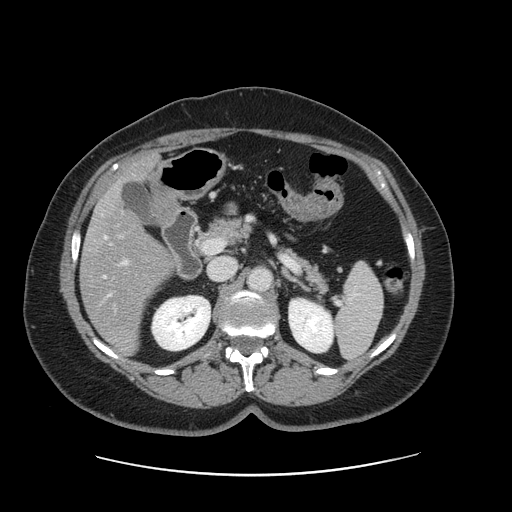

CT image | Image size 512x512
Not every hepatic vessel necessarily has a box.
hepatic_vessel:
  - [x1=103, y1=276, x2=105, y2=277]
  - [x1=104, y1=236, x2=106, y2=238]
  - [x1=122, y1=259, x2=127, y2=264]
  - [x1=108, y1=293, x2=111, y2=296]
  - [x1=120, y1=235, x2=121, y2=237]